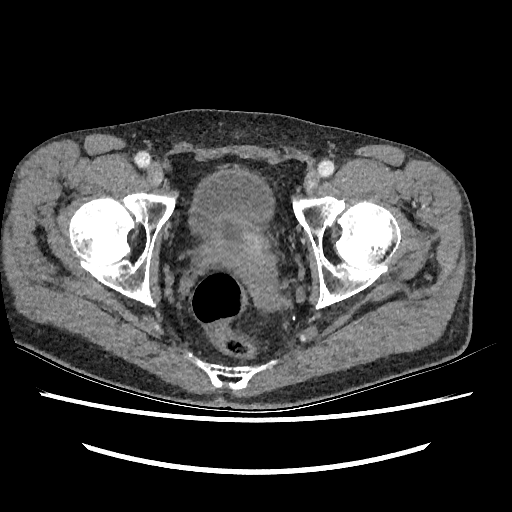 512x512 px. CT slice. • urinary bladder: 189:173:270:242